Brain, Slice 110 of 155, Image size 240x240
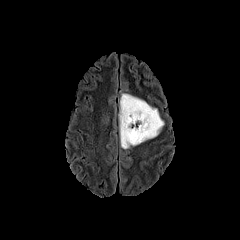
FLAIR magnetic resonance.
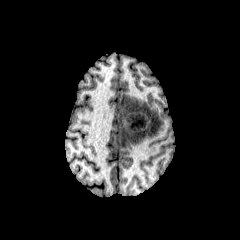
T1-weighted magnetic resonance.
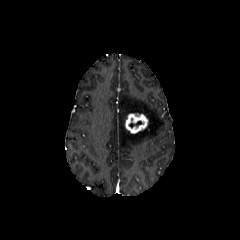
Post-contrast T1-weighted magnetic resonance of the same slice.
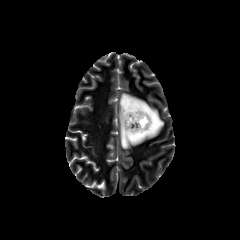
T2-weighted MRI.
The enhancing tumor lies within [125,112,149,134]. The edema is at [119,93,164,148].